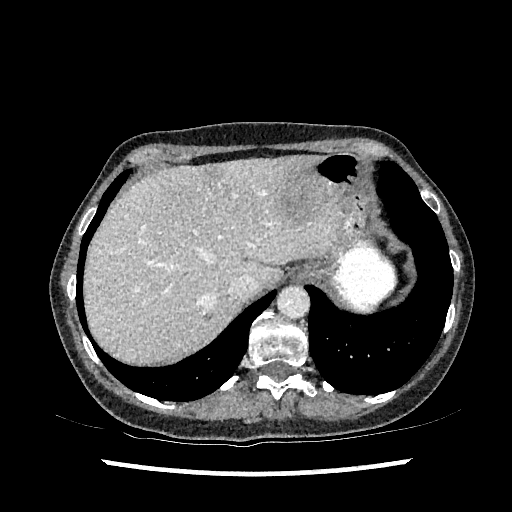

512x512, CT
liver: left=84, top=157, right=348, bottom=362 | focal liver lesion: left=278, top=157, right=323, bottom=222; left=203, top=165, right=219, bottom=182